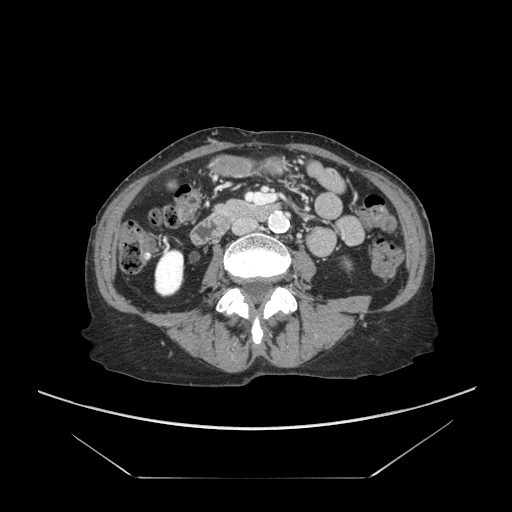

CT scan slice; 512x512
Pancreas: box(210, 197, 251, 221).